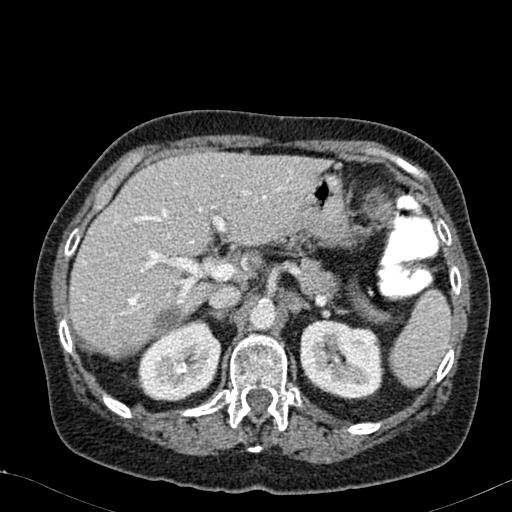
CT scan slice
{
  "hepatic_lesion": [
    "154:309:179:332"
  ],
  "kidney": [
    "300:321:381:398",
    "139:321:220:400"
  ],
  "liver": [
    "70:154:332:353"
  ]
}